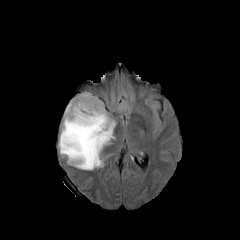
FLAIR magnetic resonance.
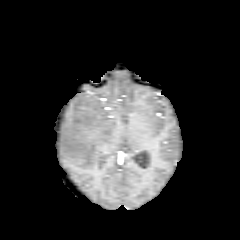
T1-weighted magnetic resonance.
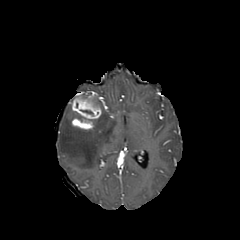
Post-contrast T1-weighted magnetic resonance of the same slice.
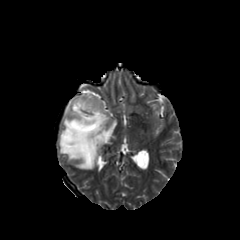
Same slice, T2-weighted magnetic resonance.
Head, 240x240
Enhancing tumor: 69,94,102,129.
Edema: 59,105,115,169.